512x512, CT scan slice 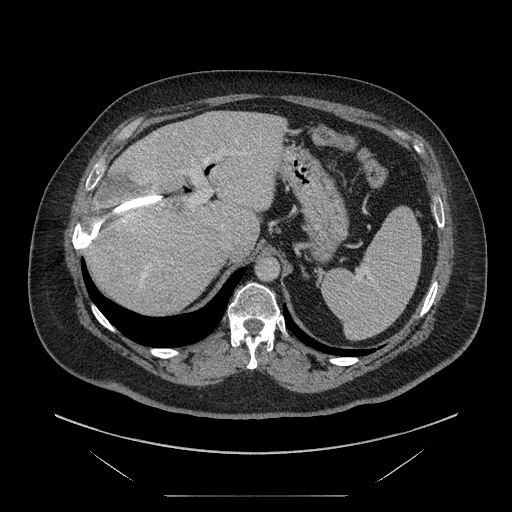 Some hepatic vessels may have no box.
Annotated regions:
* hepatic vessel: [180,148,246,212]
* liver tumor: [92,175,171,226]